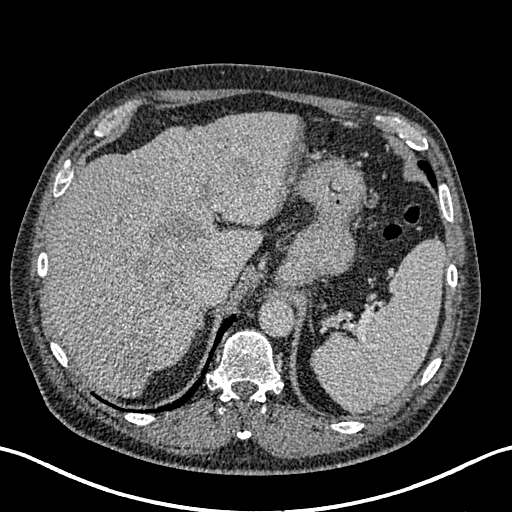
Computed tomography

Findings:
* hepatic lesion: (119, 334, 162, 380), (195, 183, 216, 202), (223, 151, 262, 190), (130, 215, 207, 311)
* liver: (48, 112, 305, 396)